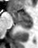

MRI. Image size 38x48. Medial temporal lobe.
The posterior hippocampus is located at (x1=19, y1=22, x2=31, y2=28). The anterior hippocampus lies within (x1=12, y1=11, x2=31, y2=21).